Slice 244 of 391, CT scan slice, Image width 338 mm, 512x512
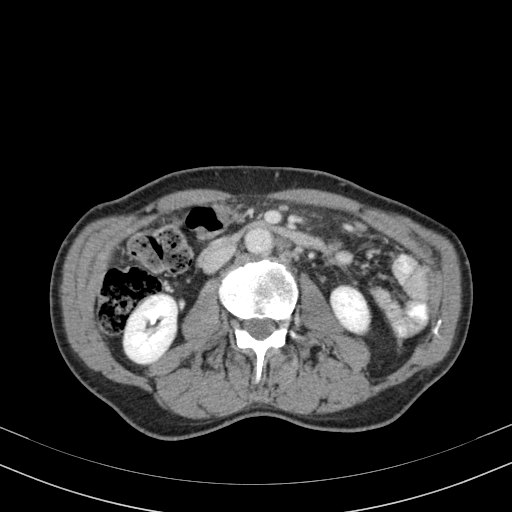
Kidney at 124, 295, 176, 362; 331, 287, 368, 331.